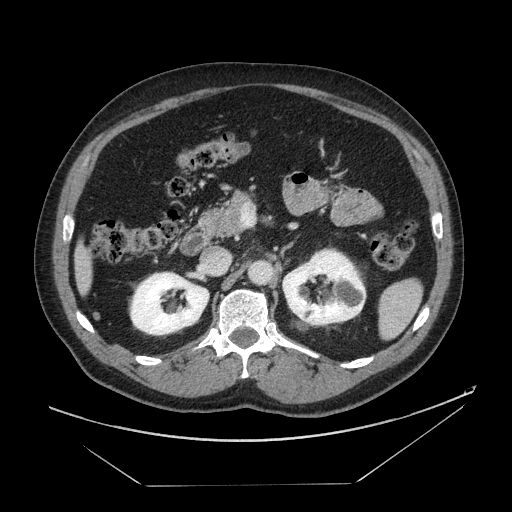 512x512 px. CT image. The pancreas is at 201 192 250 236.